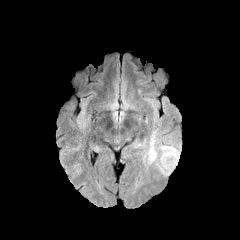
FLAIR MR image.
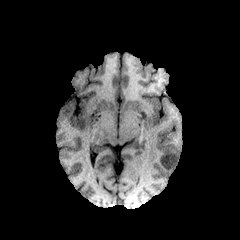
T1-weighted MRI.
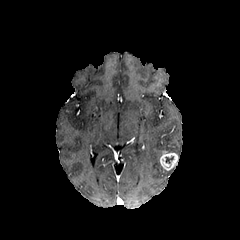
Same slice, post-contrast T1-weighted magnetic resonance.
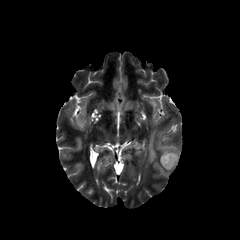
T2-weighted MR image.
Brain.
enhancing_tumor:
  - 159:150:179:170
edema:
  - 158:166:171:176
  - 143:131:156:163
  - 161:145:180:153